CT, Pelvis, Slice index 116 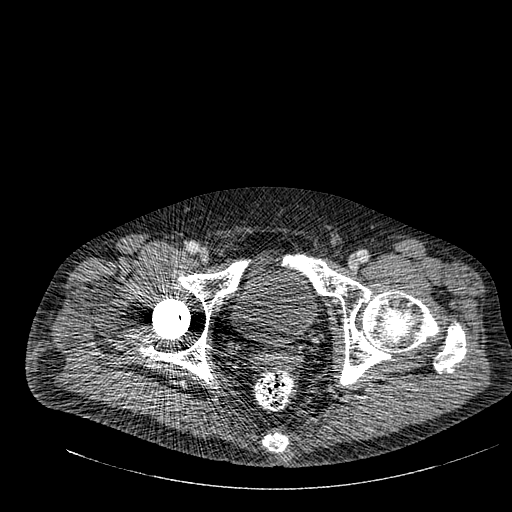

The urinary bladder is located at x1=231 y1=250 x2=318 y2=349.